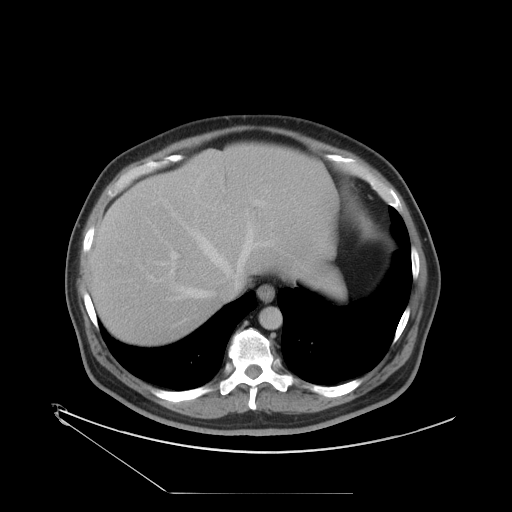
Computed tomography
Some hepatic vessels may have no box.
Annotated regions:
• hepatic vessel: {"x1": 164, "y1": 202, "x2": 273, "y2": 296}, {"x1": 146, "y1": 274, "x2": 155, "y2": 282}, {"x1": 213, "y1": 207, "x2": 215, "y2": 208}, {"x1": 160, "y1": 252, "x2": 178, "y2": 276}, {"x1": 267, "y1": 191, "x2": 268, "y2": 195}, {"x1": 228, "y1": 212, "x2": 230, "y2": 214}, {"x1": 171, "y1": 282, "x2": 215, "y2": 299}, {"x1": 253, "y1": 200, "x2": 263, "y2": 205}